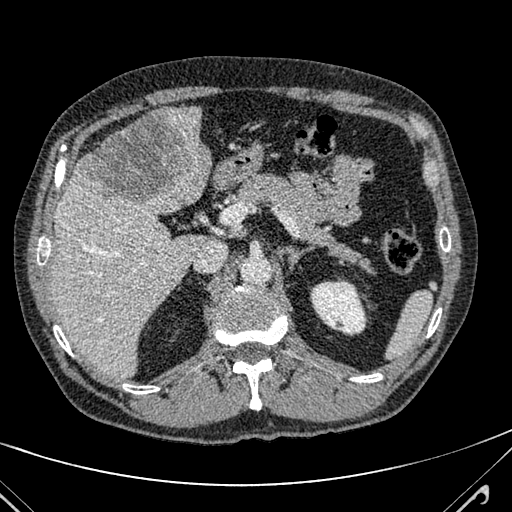
CT slice; Image size 512x512; Abdomen
Annotated regions:
- liver: (51,162,203,377), (167,106,201,137)
- liver lesion: (77,109,210,201)